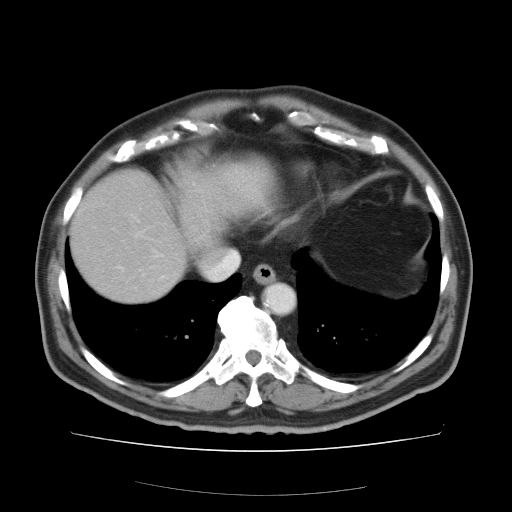

Computed tomography, Liver

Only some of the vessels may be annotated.
The hepatic vessel is at [117,266,121,269].